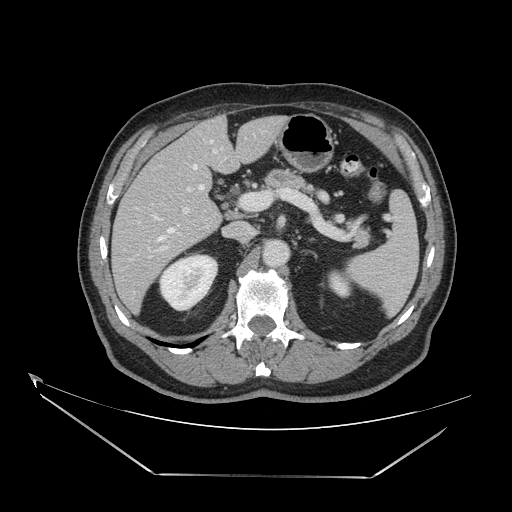

CT scan slice, Abdomen
<segmentation>
  <pancreas>bbox(354, 229, 370, 246); bbox(267, 170, 310, 190)</pancreas>
</segmentation>